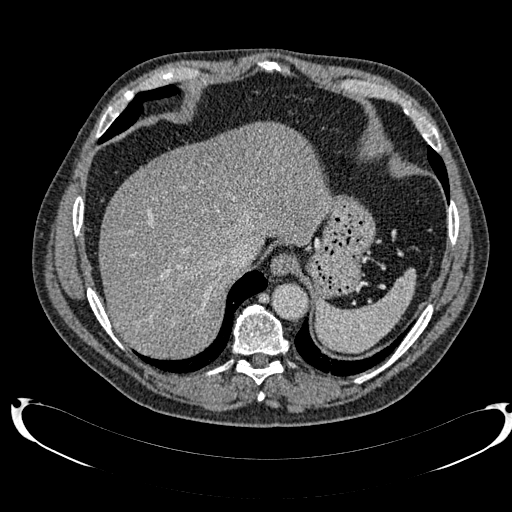
512x512, CT scan slice, Abdomen

Liver — region(99, 123, 330, 358).
Focal liver lesion — region(142, 131, 257, 219).